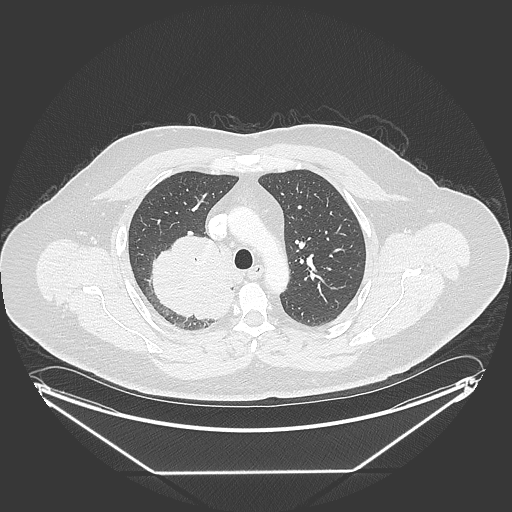
CT image; Chest
Annotated regions:
* lung tumor: 149 236 243 320